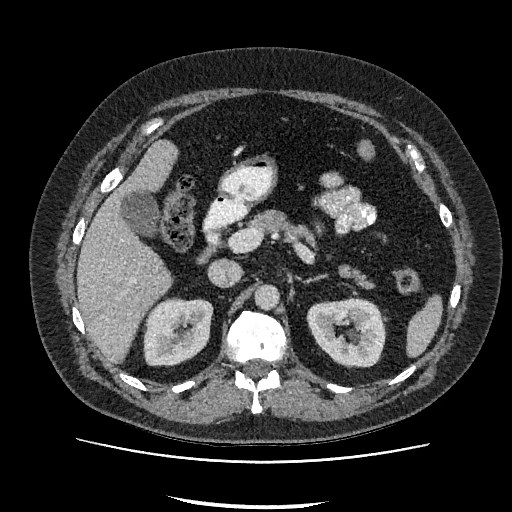

CT scan slice.

Kidney at (308, 299, 384, 366), (145, 300, 211, 364).
Liver at (78, 140, 176, 363).